Field of view 400 mm wide, 0.80 mm slice spacing | CT image | Liver 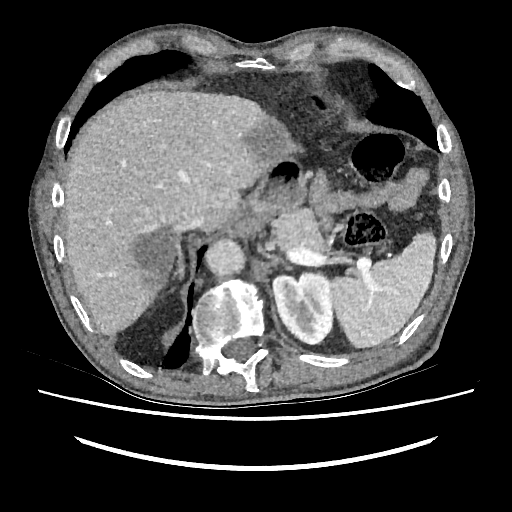
Hepatic lesion at x1=245 y1=118 x2=288 y2=160, x1=127 y1=225 x2=175 y2=290.
Kidney at x1=273 y1=273 x2=332 y2=343.
Liver at x1=65 y1=90 x2=300 y2=334.